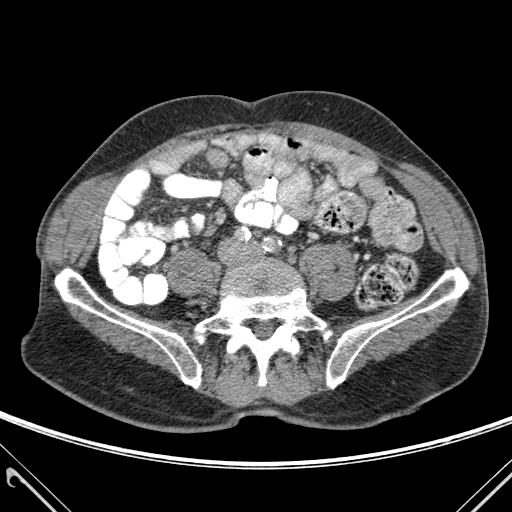
CT.

Segmented structures:
* bone: box=[326, 268, 467, 388]; box=[55, 269, 201, 387]; box=[195, 268, 326, 385]